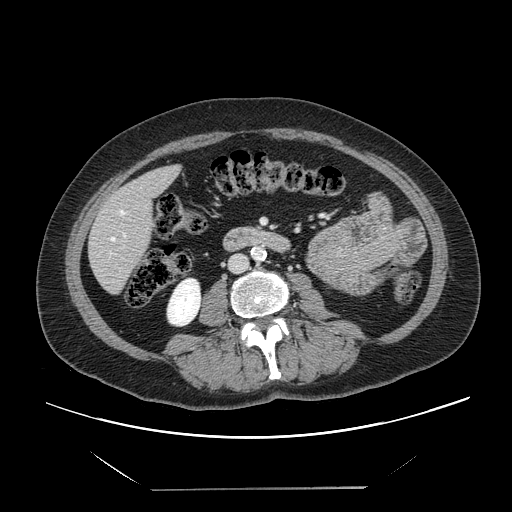

CT image; Image size 512x512
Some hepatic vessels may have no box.
4 hepatic vessel regions appear at bbox(110, 252, 115, 255); bbox(123, 233, 125, 237); bbox(117, 208, 126, 216); bbox(109, 237, 116, 241).